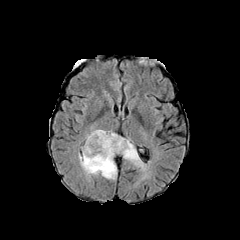
FLAIR MRI.
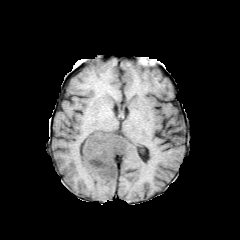
T1-weighted MR image of the same slice.
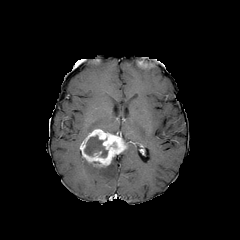
Post-contrast T1-weighted MR.
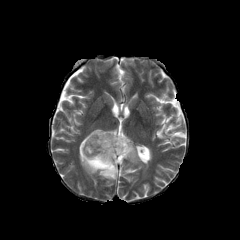
Same slice, T2-weighted MR image.
240x240
The non-enhancing tumor core is at (85, 136, 107, 156). The enhancing tumor is located at (79, 129, 131, 168). 2 edema regions are located at (78, 153, 117, 180), (121, 143, 147, 170).